Lower abdomen. CT image. Slice 27 of 217. 512x512.
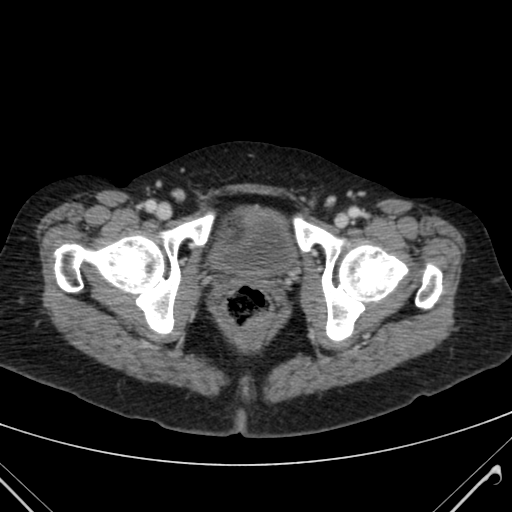
Annotated regions:
• urinary bladder: [x1=208, y1=207, x2=300, y2=282]